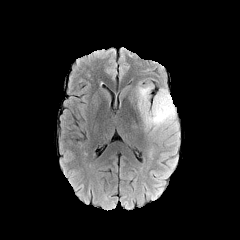
FLAIR MR.
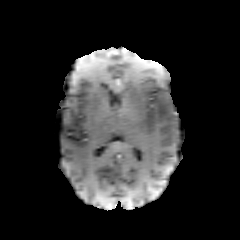
Same slice, T1-weighted MR.
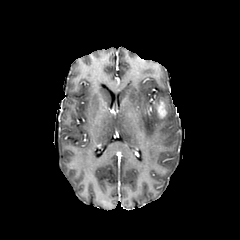
Post-contrast T1-weighted MRI of the same slice.
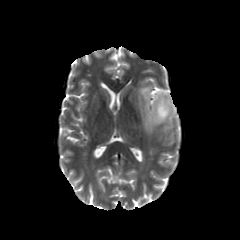
T2-weighted MR of the same slice.
Enhancing tumor = [x1=156, y1=100, x2=167, y2=118].
Edema = [x1=136, y1=82, x2=180, y2=159].